FLAIR MR.
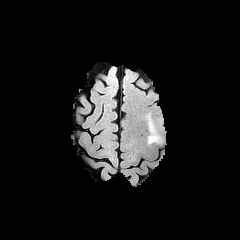
T1-weighted MR.
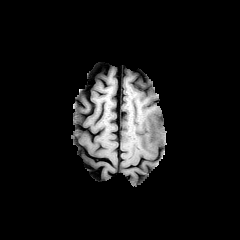
Post-contrast T1-weighted MRI.
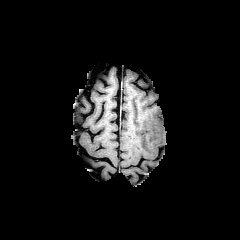
T2-weighted MR.
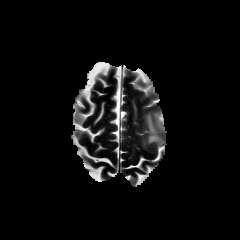
240x240.
edema: l=145, t=113, r=163, b=144